Slice 36 of 48 | CT image 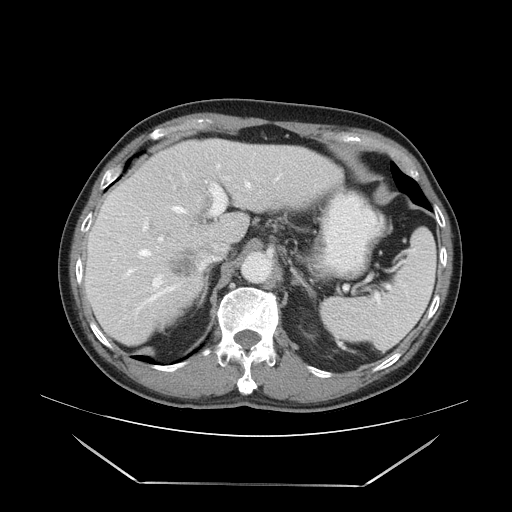

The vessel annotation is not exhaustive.
Hepatic vessel — {"x1": 141, "y1": 251, "x2": 149, "y2": 254}, {"x1": 144, "y1": 226, "x2": 146, "y2": 228}, {"x1": 246, "y1": 182, "x2": 249, "y2": 186}.
Liver tumor — {"x1": 165, "y1": 245, "x2": 199, "y2": 280}.